Field of view 34x49 mm, Medial temporal lobe, MR
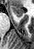

Anterior hippocampus: box(11, 6, 24, 17).